Field of view 240 mm wide, 1.00 mm slice spacing.
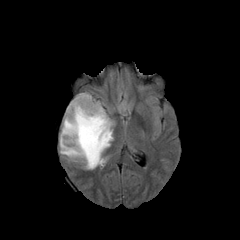
FLAIR MR.
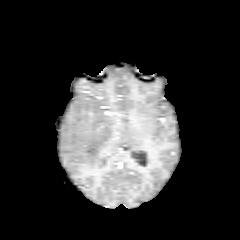
T1-weighted MR image.
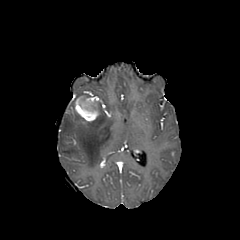
Post-contrast T1-weighted MR.
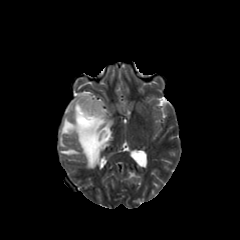
T2-weighted MR.
Edema = region(60, 103, 113, 168).
Enhancing tumor = region(70, 96, 99, 120).